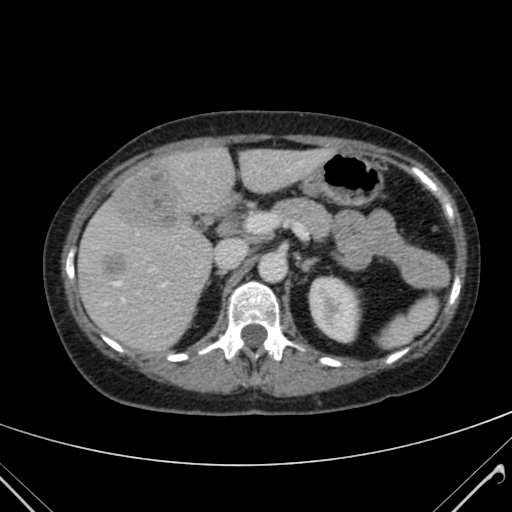 Computed tomography. Liver: bounding box (x1=79, y1=146, x2=329, y2=351).
Focal liver lesion: bounding box (x1=101, y1=252, x2=128, y2=276), (x1=114, y1=164, x2=183, y2=228).
Kidney: bounding box (x1=311, y1=279, x2=355, y2=339).